512x512; CT; Slice 67 of 97; Abdomen 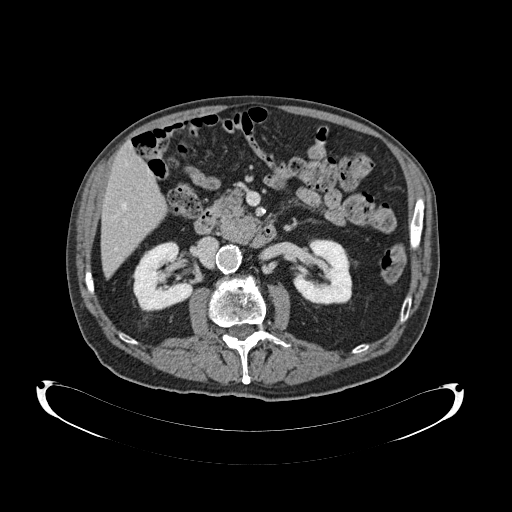 {
  "pancreas": [
    "<box>215,189,259,245</box>"
  ]
}